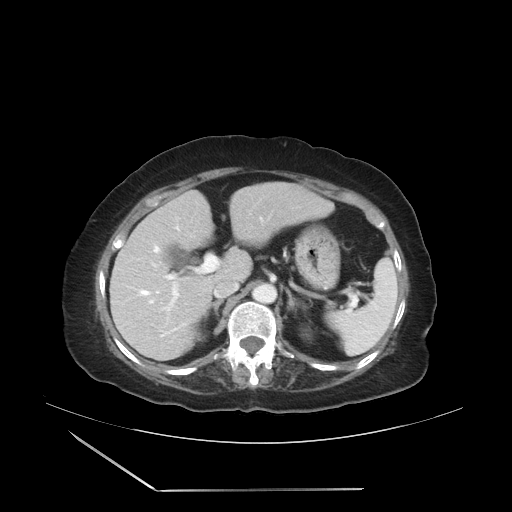
CT image

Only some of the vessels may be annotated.
<segmentation partial="true">
  <hepatic_vessel shown="15" total="16">left=136, top=289, right=151, bottom=295; left=177, top=217, right=178, bottom=220; left=160, top=283, right=178, bottom=312; left=152, top=263, right=157, bottom=267; left=209, top=257, right=216, bottom=262; left=175, top=226, right=179, bottom=230; left=156, top=290, right=158, bottom=293; left=164, top=275, right=173, bottom=281; left=127, top=286, right=134, bottom=288; left=149, top=297, right=154, bottom=303; left=165, top=316, right=169, bottom=324; left=159, top=323, right=184, bottom=336; left=161, top=299, right=162, bottom=302; left=203, top=267, right=210, bottom=270; left=152, top=244, right=159, bottom=252</hepatic_vessel>
</segmentation>